Slice 416 of 629 | CT
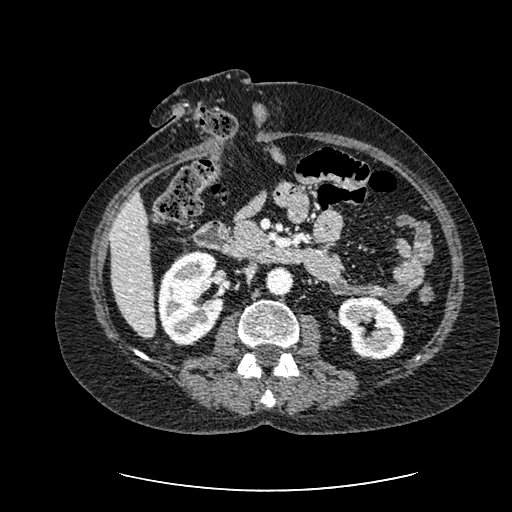

Segmented structures:
• kidney: (x1=339, y1=297, x2=403, y2=358), (x1=159, y1=252, x2=222, y2=344)
• liver: (x1=111, y1=191, x2=155, y2=337)